512x512 px; CT image
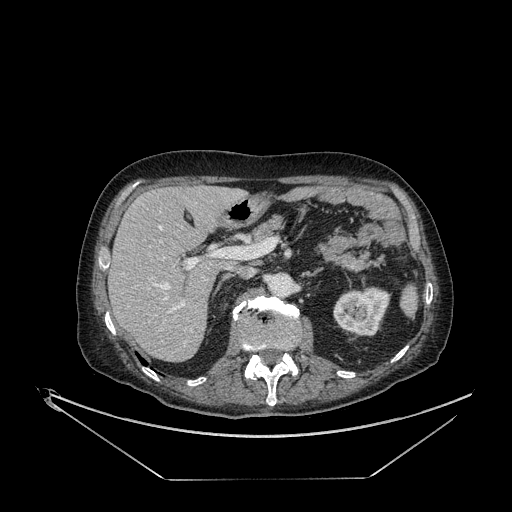

kidney: <box>333,288,389,335</box> | liver: <box>108,185,245,361</box>